Slice 86/155
FLAIR MR image.
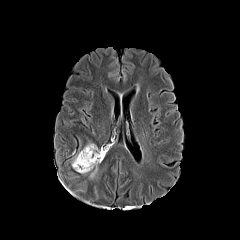
T1-weighted magnetic resonance.
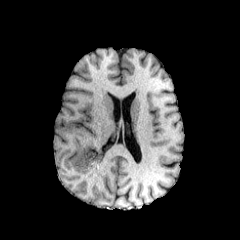
Post-contrast T1-weighted MR.
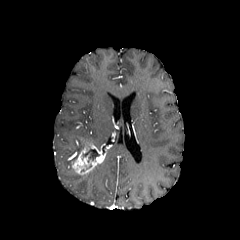
T2-weighted MR image.
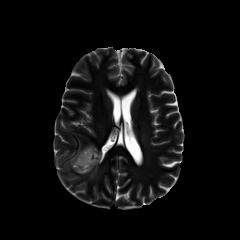
Findings:
* enhancing tumor: rect(72, 143, 105, 174)
* non-enhancing tumor core: rect(82, 145, 100, 162)
* edema: rect(90, 166, 97, 178)